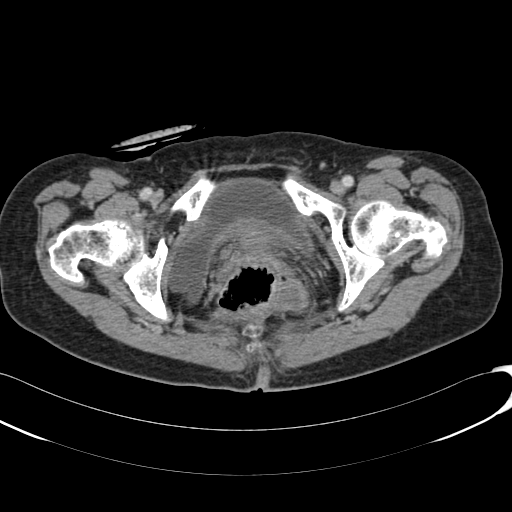

Pelvis | CT

The urinary bladder is bounded by [167, 177, 306, 304].